CT scan slice | Image width 388 mm

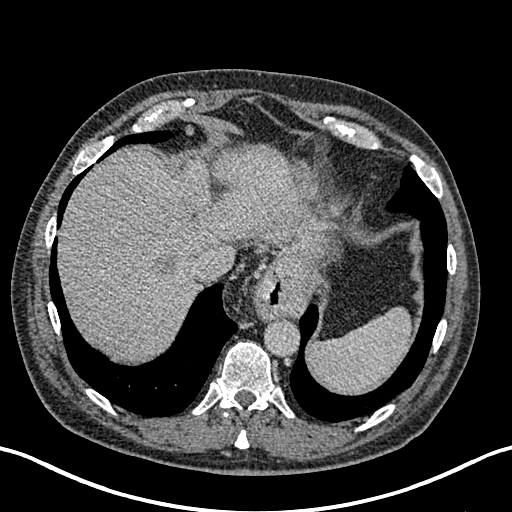 Liver: bounding box l=58, t=146, r=336, b=359.
Focal liver lesion: bounding box l=150, t=250, r=180, b=274; l=178, t=195, r=212, b=218.